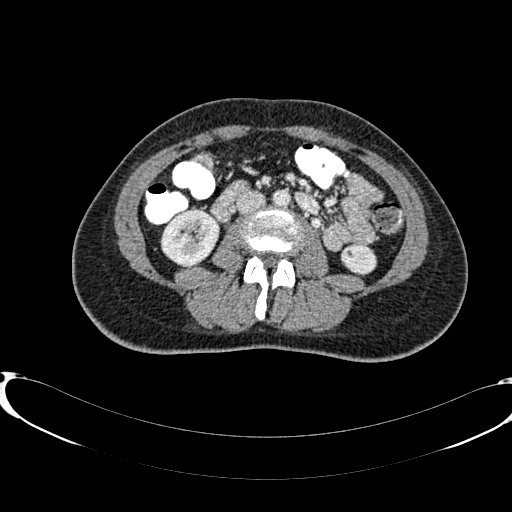 512x512 px, CT image, Abdomen
2 kidney regions appear at (343, 246, 374, 272), (162, 211, 217, 264).